FLAIR MR image.
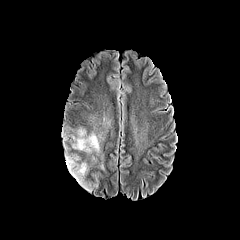
T1-weighted magnetic resonance.
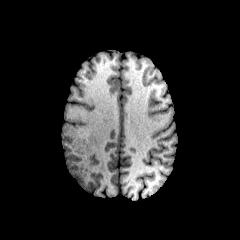
Post-contrast T1-weighted MRI.
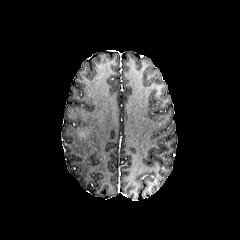
T2-weighted MR image.
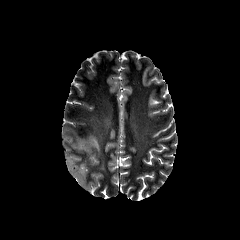
Head, 240x240 px
2 edema regions are bounded by box=[65, 153, 88, 188]; box=[71, 127, 102, 153].